Abdomen | Slice 43 of 91 | CT scan slice 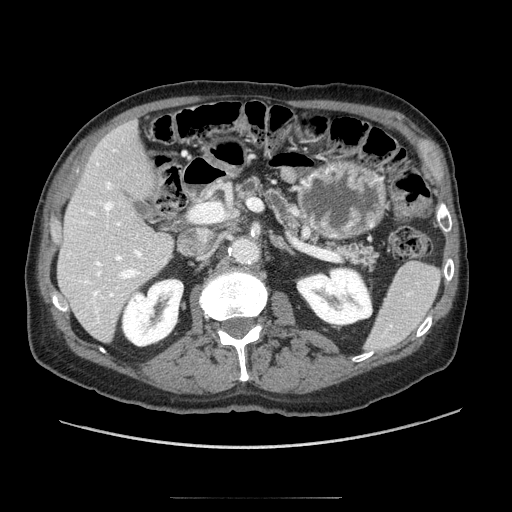
Pancreas — 237:179:300:233, 327:242:377:268.